FLAIR magnetic resonance.
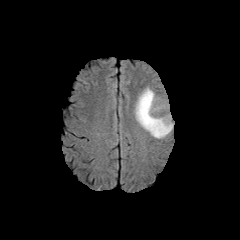
T1-weighted MR.
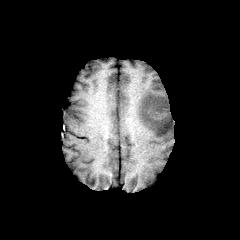
Post-contrast T1-weighted MR.
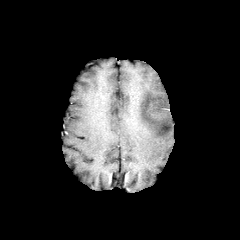
T2-weighted MR.
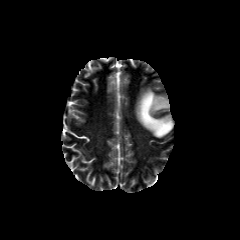
Brain
The edema appears at x1=134, y1=87, x2=173, y2=138.